CT slice; Field of view 391x391 mm

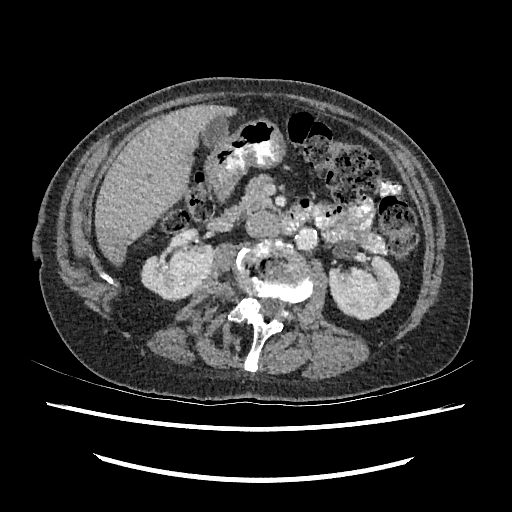 <segmentation>
  <kidney>[142, 245, 214, 299], [329, 253, 399, 319]</kidney>
  <liver>[96, 104, 236, 264]</liver>
  <focal_liver_lesion>[108, 232, 130, 250]</focal_liver_lesion>
</segmentation>